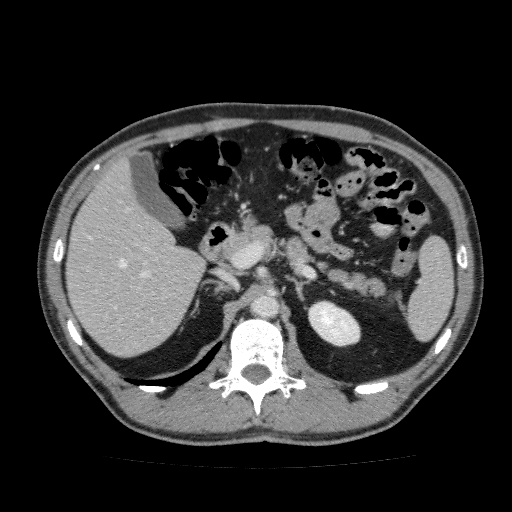 CT image; 512x512 px
kidney: (309,302,359,345) | liver: (64,157,205,357)